FLAIR MRI.
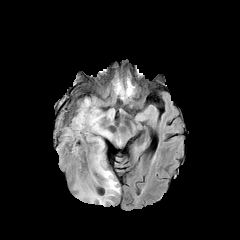
T1-weighted MR.
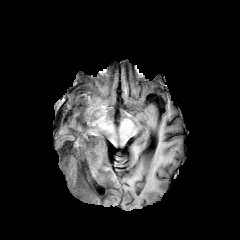
Post-contrast T1-weighted MR.
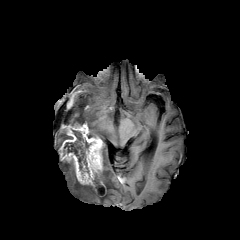
T2-weighted MRI.
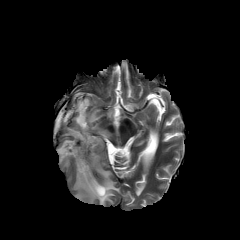
Image size 240x240
non-enhancing_tumor_core:
  - (64, 156, 76, 171)
  - (62, 130, 90, 173)
edema:
  - (60, 128, 66, 141)
  - (115, 131, 121, 145)
  - (63, 160, 72, 169)
  - (74, 154, 120, 205)
  - (70, 97, 114, 141)
enhancing_tumor:
  - (59, 123, 103, 185)